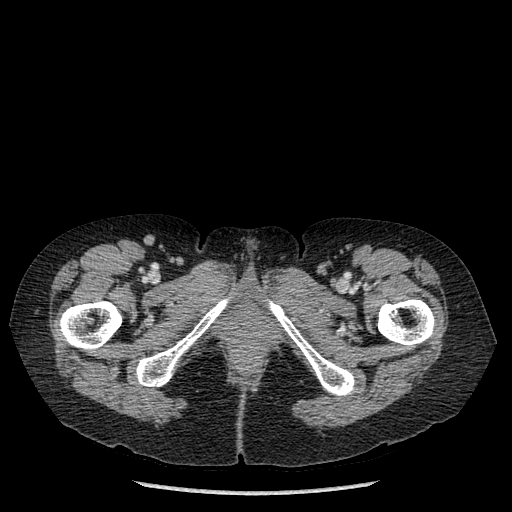

Image size 512x512 | CT image
{
  "bone": [
    "left=265, top=299, right=354, bottom=395",
    "left=135, top=296, right=231, bottom=386",
    "left=378, top=299, right=435, bottom=348",
    "left=56, top=300, right=121, bottom=352"
  ]
}